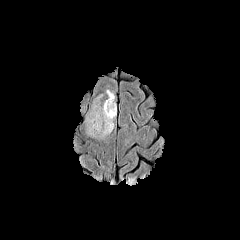
FLAIR MR.
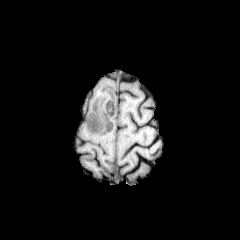
T1-weighted MR image of the same slice.
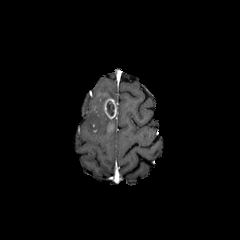
Same slice, post-contrast T1-weighted magnetic resonance.
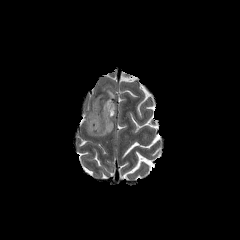
Same slice, T2-weighted MRI.
Brain, 240x240
Non-enhancing tumor core at (106, 101, 113, 116).
Edema at (94, 106, 108, 121).
Enhancing tumor at (104, 98, 116, 119).